FLAIR magnetic resonance.
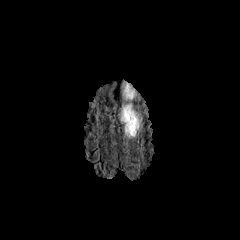
T1-weighted MR.
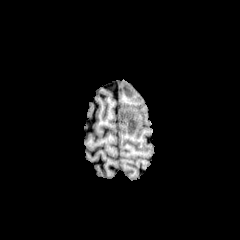
Post-contrast T1-weighted magnetic resonance.
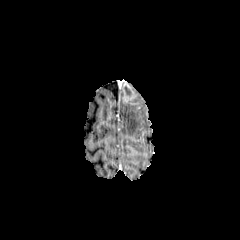
T2-weighted MR image.
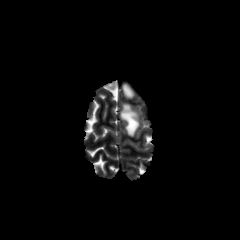
Brain
Annotated regions:
- edema: <box>120,105,141,137</box>
- enhancing tumor: <box>123,82,138,102</box>